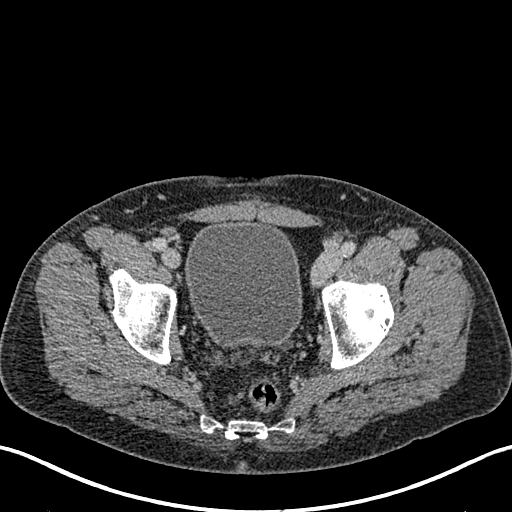

CT image
urinary bladder: box(185, 218, 302, 347)